Slice 18/36 | CT image | Liver 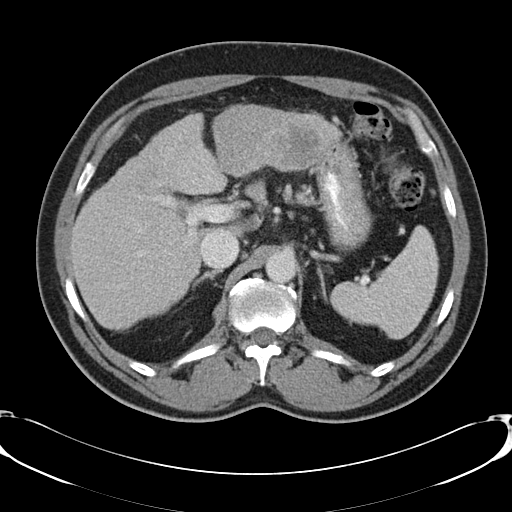

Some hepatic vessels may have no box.
8 hepatic vessel regions appear at (x1=160, y1=268, x2=162, y2=269), (x1=152, y1=197, x2=174, y2=205), (x1=180, y1=254, x2=181, y2=255), (x1=145, y1=224, x2=147, y2=225), (x1=187, y1=206, x2=232, y2=224), (x1=137, y1=251, x2=142, y2=255), (x1=185, y1=242, x2=191, y2=243), (x1=189, y1=230, x2=193, y2=234). The liver tumor lies within (x1=288, y1=124, x2=321, y2=166).